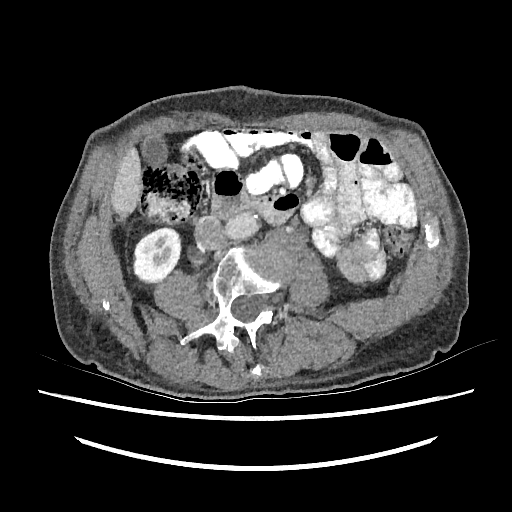
CT.

Liver at 111:148:140:214.
Kidney at 134:228:180:281.